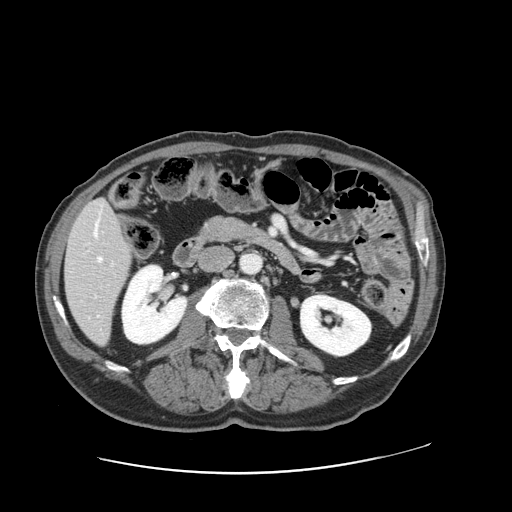
CT slice, Liver, 512x512

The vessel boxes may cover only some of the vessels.
<segmentation>
  <hepatic_vessel>(94, 219, 98, 236), (98, 257, 101, 261)</hepatic_vessel>
</segmentation>